Slice 101 of 132; 512x512 px; CT slice

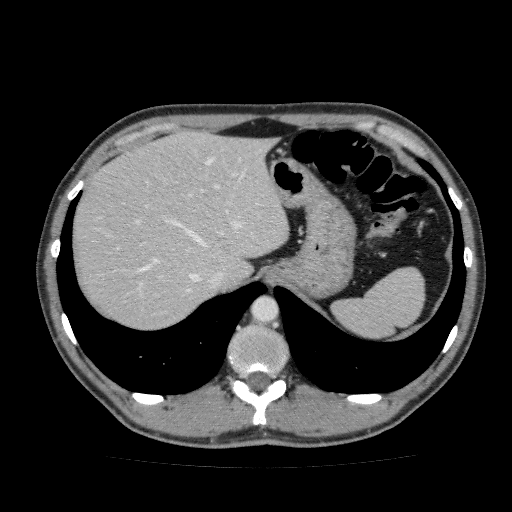

liver: (72,131,289,330)